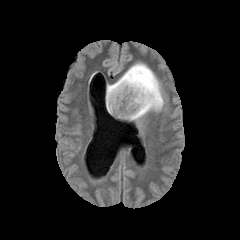
FLAIR magnetic resonance.
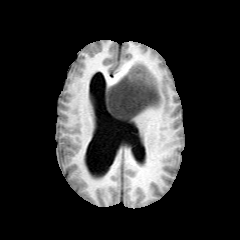
T1-weighted MRI of the same slice.
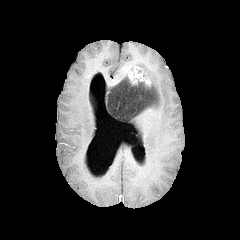
Post-contrast T1-weighted magnetic resonance of the same slice.
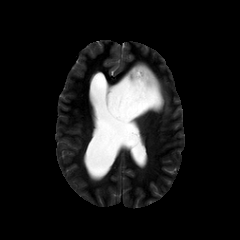
T2-weighted MRI.
Head.
The enhancing tumor lies within <box>113,64,153,88</box>. The non-enhancing tumor core lies within <box>105,77,159,121</box>. The edema appears at <box>117,60,166,122</box>.